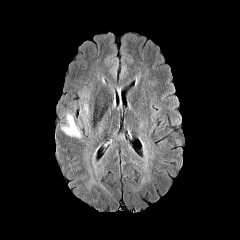
FLAIR magnetic resonance.
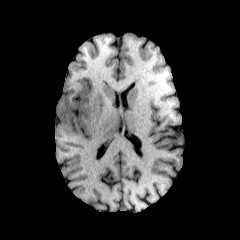
T1-weighted magnetic resonance.
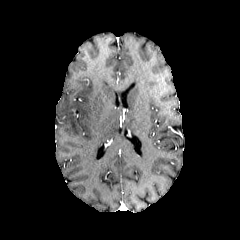
Post-contrast T1-weighted MR.
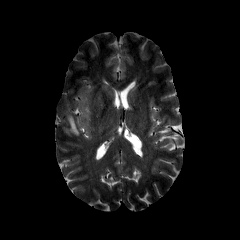
T2-weighted MR of the same slice.
edema:
  - bbox=[61, 114, 81, 138]
  - bbox=[79, 104, 88, 122]